MRI slice; Medial temporal lobe; Field of view 35 mm wide, 1.00 mm slice spacing

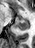

posterior hippocampus: box=[15, 19, 29, 32]